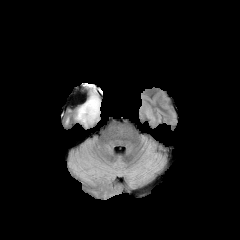
FLAIR MRI.
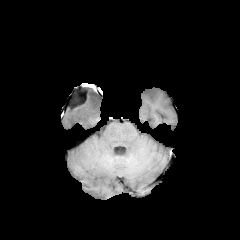
Same slice, T1-weighted magnetic resonance.
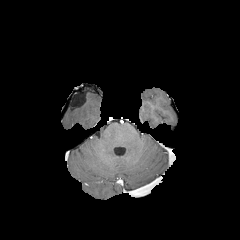
Post-contrast T1-weighted magnetic resonance.
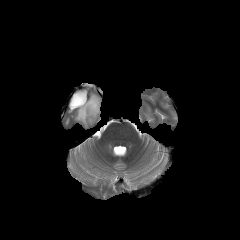
Same slice, T2-weighted MR image.
240x240
edema:
  - (x1=75, y1=93, x2=100, y2=126)